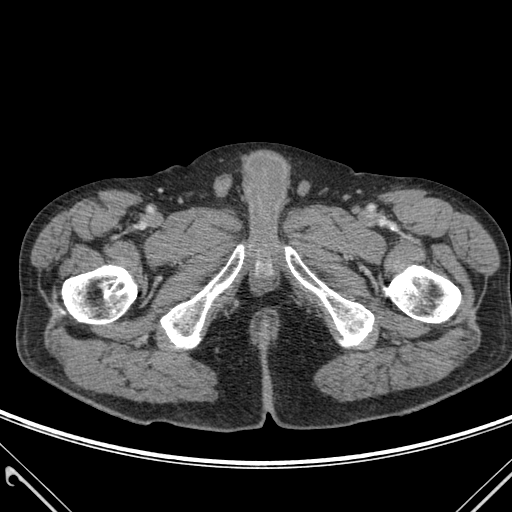

CT
Bone = region(285, 247, 373, 346); region(384, 265, 460, 322); region(161, 245, 243, 348); region(60, 265, 136, 323).